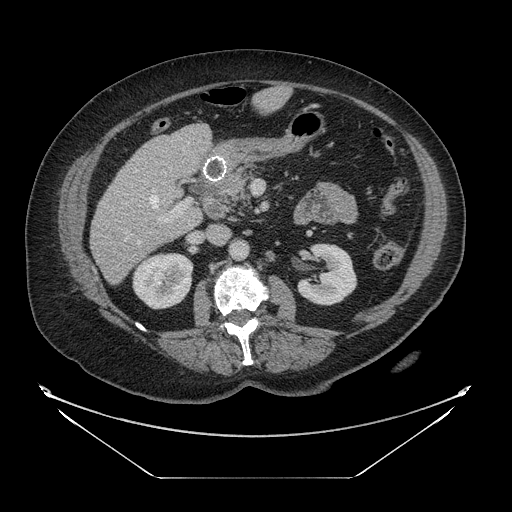 CT scan slice.

Findings:
- pancreas: (194,168,248,218)